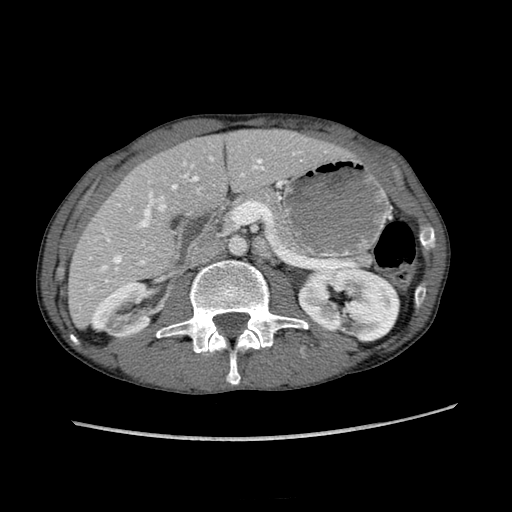

CT scan slice

kidney: 301,267,398,340; 92,282,149,335 | liver: 64,130,350,324